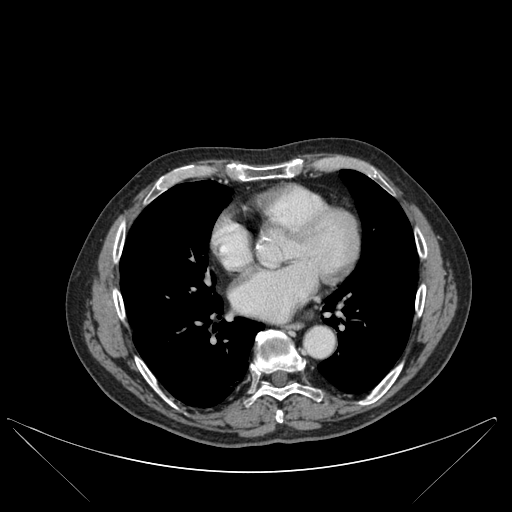
512x512 px, CT image

Segmented structures:
* lung: (x1=318, y1=170, x2=418, y2=393), (x1=120, y1=180, x2=264, y2=406)
* bone: (x1=113, y1=222, x2=124, y2=261), (x1=415, y1=229, x2=426, y2=257), (x1=135, y1=357, x2=174, y2=406), (x1=225, y1=160, x2=303, y2=180), (x1=359, y1=364, x2=401, y2=404), (x1=155, y1=167, x2=191, y2=190), (x1=276, y1=410, x2=282, y2=422), (x1=415, y1=285, x2=425, y2=315), (x1=113, y1=289, x2=124, y2=318), (x1=251, y1=330, x2=321, y2=400)